FLAIR MRI.
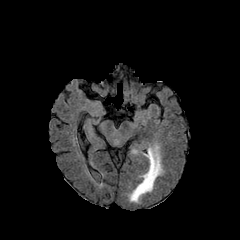
T1-weighted MR.
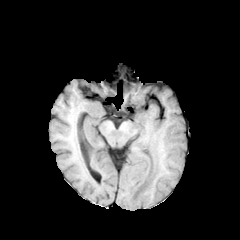
Post-contrast T1-weighted magnetic resonance.
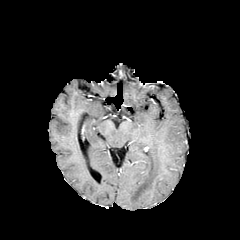
T2-weighted magnetic resonance.
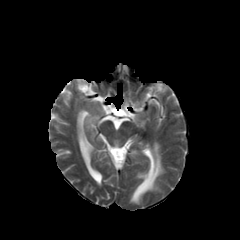
Image size 240x240
{"edema": ["box=[130, 145, 163, 203]"]}